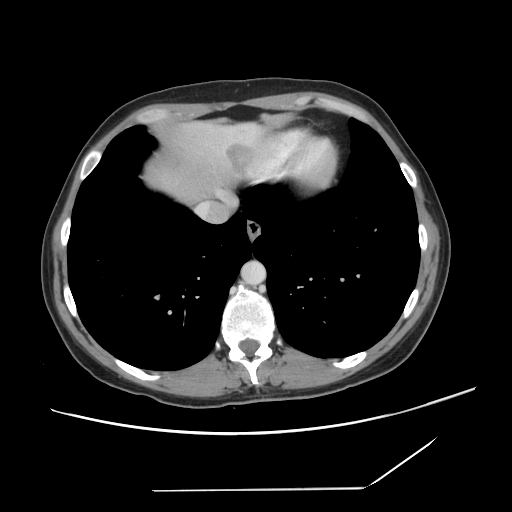 512x512, Abdomen, CT image

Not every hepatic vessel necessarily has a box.
Liver tumor at rect(228, 146, 253, 178).